Slice 120 of 155.
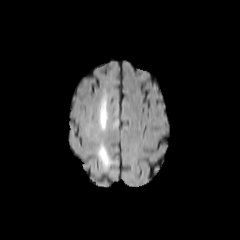
FLAIR MRI.
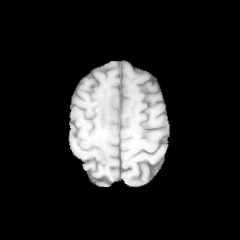
Same slice, T1-weighted MR.
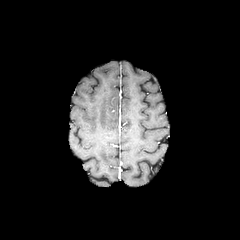
Post-contrast T1-weighted MRI.
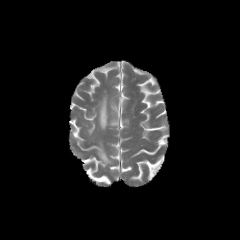
T2-weighted magnetic resonance.
edema: (99, 96, 118, 129), (97, 142, 113, 169)